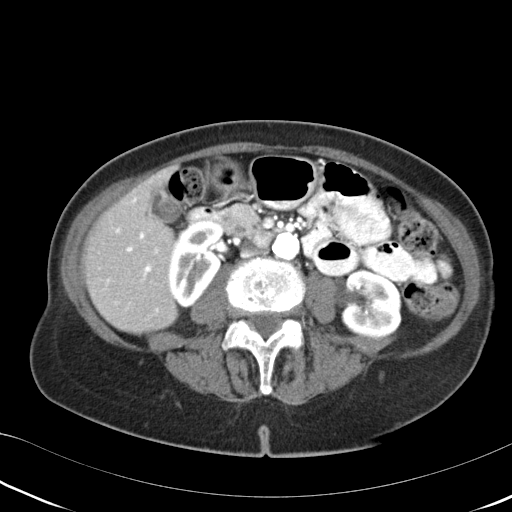
Abdomen; Computed tomography; Image size 512x512

Pancreas: region(217, 203, 272, 256).